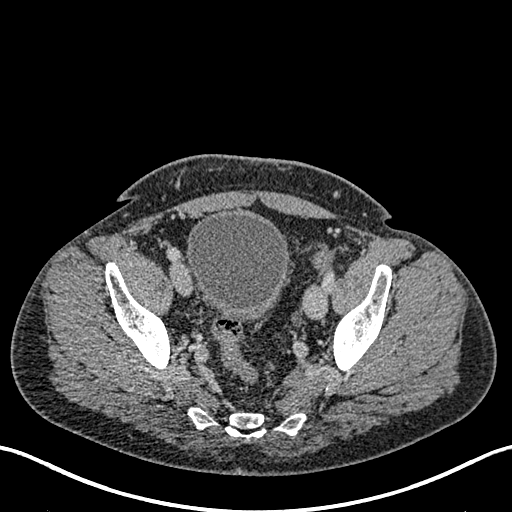 CT slice
Segmented structures:
- urinary bladder: 186:212:289:322